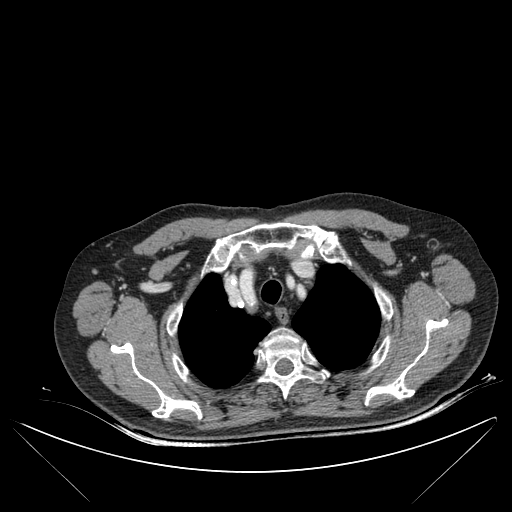 CT, Thorax
bone: [257, 333, 329, 397], [371, 337, 389, 367], [206, 223, 341, 271], [375, 288, 392, 318], [365, 319, 447, 404], [167, 305, 181, 334], [301, 244, 313, 257], [172, 355, 187, 380], [111, 343, 201, 418] | lung: [261, 281, 280, 303], [178, 273, 270, 388], [292, 264, 380, 370]